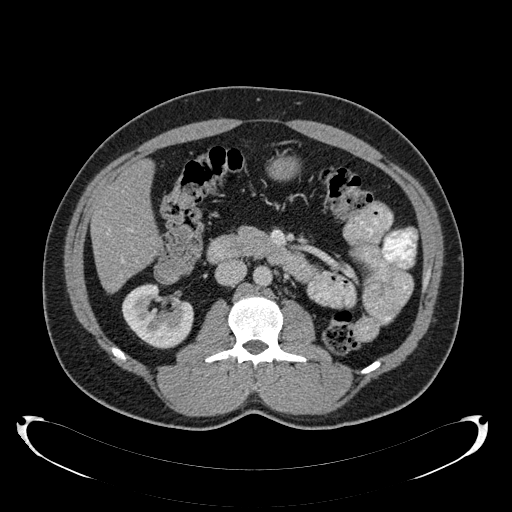
512x512, Liver, CT image

Liver at (left=90, top=160, right=158, bottom=291).
Kidney at (left=122, top=285, right=192, bottom=347).